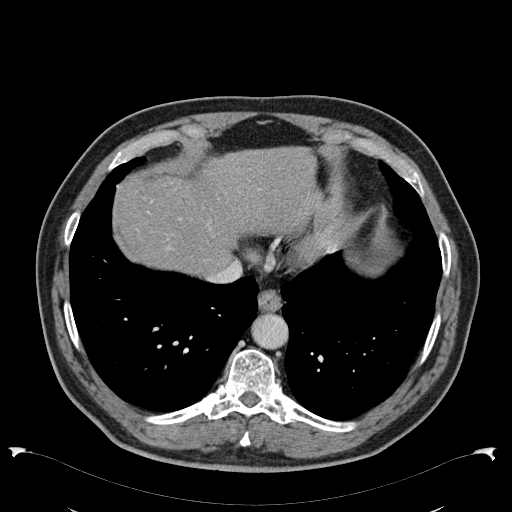
CT image | 512x512
<segmentation>
  <liver>(115,147,314,274)</liver>
</segmentation>